Abdomen; Slice 184 of 212; Computed tomography
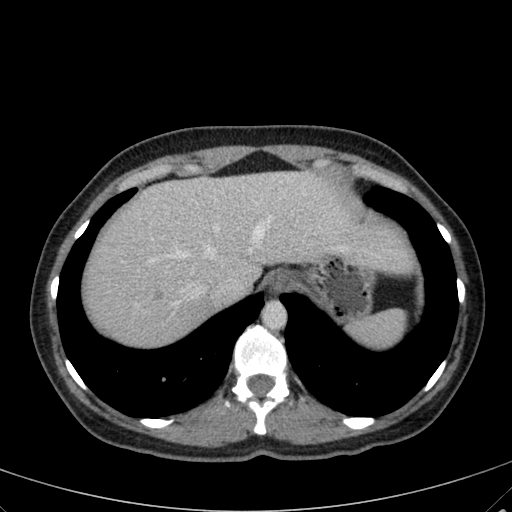

Liver lesion at (left=153, top=290, right=163, bottom=300).
Liver at (left=82, top=169, right=416, bottom=347).